Image width 240 mm, Slice index 73
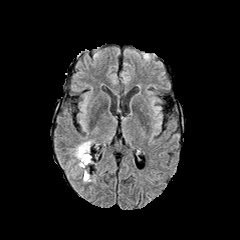
FLAIR MRI.
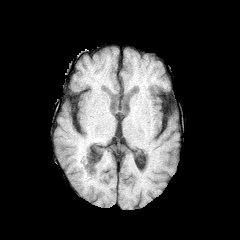
T1-weighted MRI.
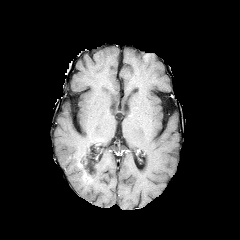
Post-contrast T1-weighted magnetic resonance of the same slice.
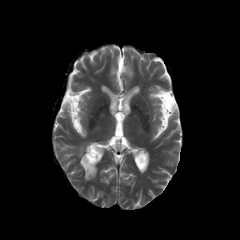
T2-weighted magnetic resonance.
{
  "edema": [
    "(74,141,92,168)"
  ]
}